Slice 396/751. 512x512. CT image. Liver. 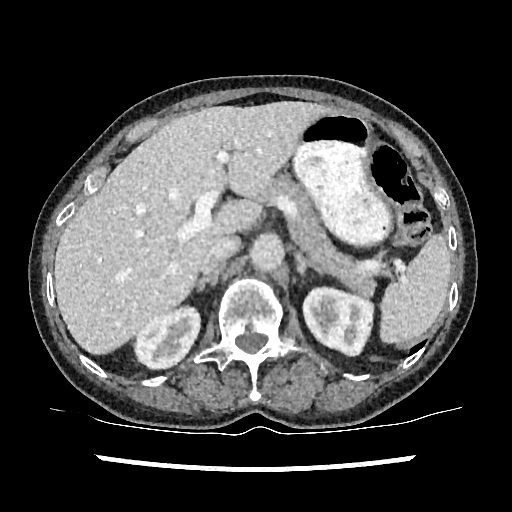 Annotated regions:
* kidney: x1=304 y1=289 x2=372 y2=354, x1=136 y1=309 x2=198 y2=371
* liver: x1=55 y1=102 x2=331 y2=352